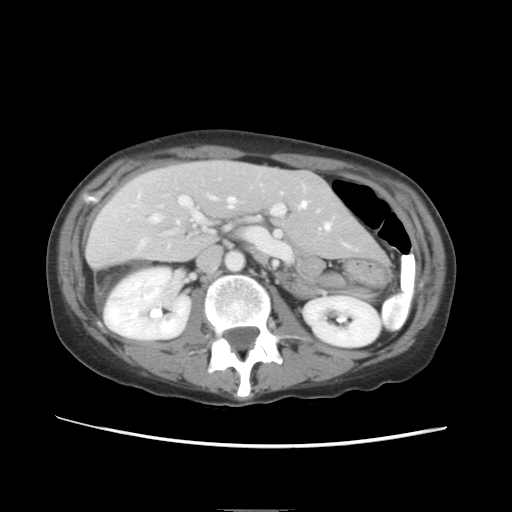 CT image.
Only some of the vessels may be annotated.
Hepatic vessel at <bbox>209, 195, 215, 199</bbox>, <bbox>300, 200, 306, 207</bbox>, <bbox>247, 228, 290, 260</bbox>, <bbox>138, 194, 139, 196</bbox>, <bbox>272, 204, 284, 214</bbox>, <bbox>325, 222, 330, 229</bbox>, <bbox>138, 238, 146, 248</bbox>, <bbox>164, 228, 175, 234</bbox>, <bbox>345, 244, 347, 245</bbox>, <bbox>228, 197, 234, 207</bbox>, <bbox>150, 214, 160, 221</bbox>, <bbox>178, 194, 203, 221</bbox>, <bbox>177, 220, 179, 222</bbox>.